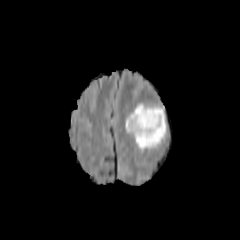
FLAIR MRI.
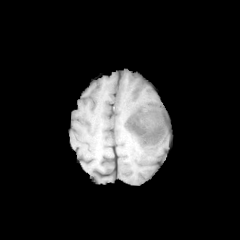
T1-weighted MR.
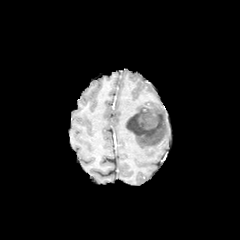
Post-contrast T1-weighted MR.
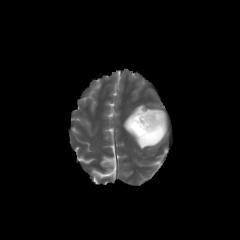
Same slice, T2-weighted MRI.
Brain
The edema is located at 125, 104, 169, 149. The non-enhancing tumor core lies within 127, 111, 160, 136.